CT scan slice. 512x512 px. Slice 147 of 188.

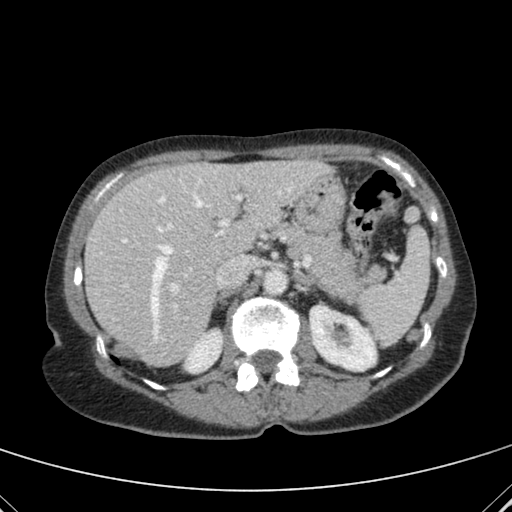
The liver is bounded by left=84, top=160, right=331, bottom=364. 2 kidney regions are located at left=310, top=307, right=375, bottom=365; left=186, top=331, right=220, bottom=371.